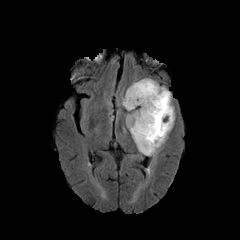
FLAIR MR image.
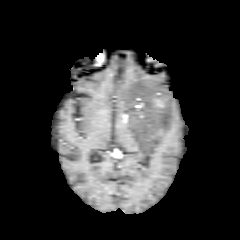
T1-weighted magnetic resonance.
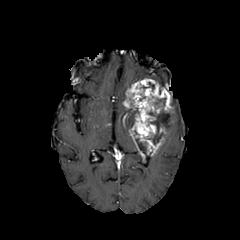
Post-contrast T1-weighted MR image.
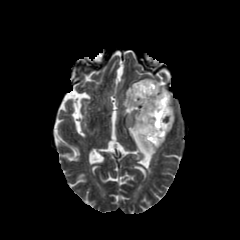
T2-weighted MR.
240x240 px | Brain
Findings:
* non-enhancing tumor core: <bbox>146, 95, 171, 143</bbox>
* edema: <bbox>120, 81, 175, 159</bbox>
* enhancing tumor: <bbox>124, 79, 173, 153</bbox>